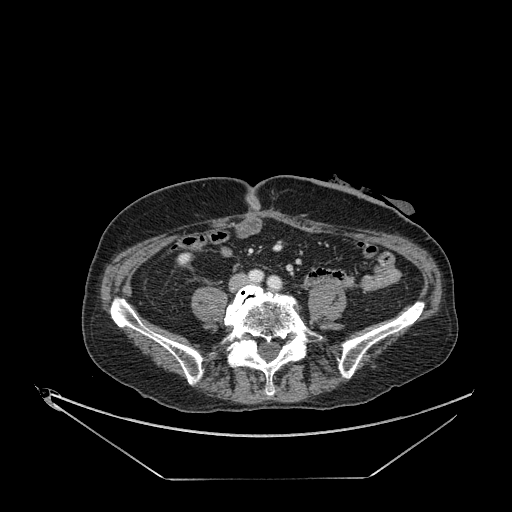
Abdomen, CT image
kidney:
  - {"x1": 178, "y1": 253, "x2": 189, "y2": 263}